CT image | Pelvis

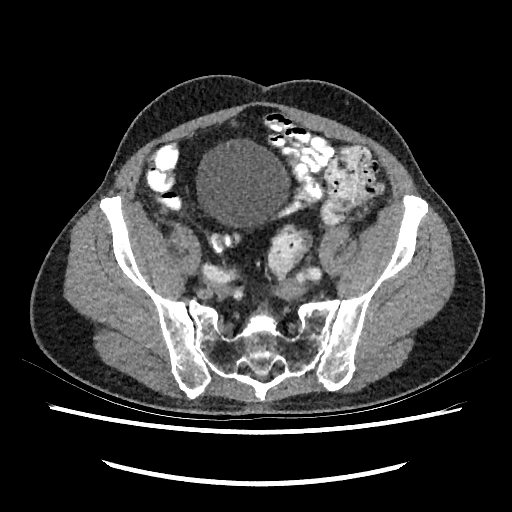

Urinary bladder = left=196, top=139, right=290, bottom=228.